Head, Field of view 240 mm wide, 1.00 mm slice spacing, Slice index 62
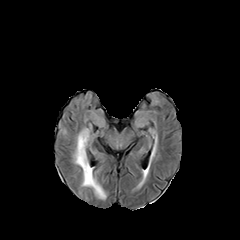
FLAIR MR.
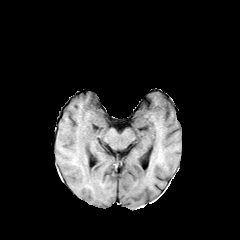
Same slice, T1-weighted MR.
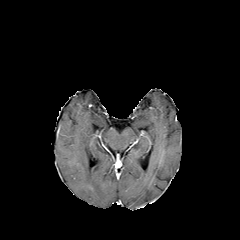
Post-contrast T1-weighted MRI.
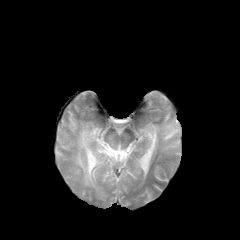
T2-weighted MR image.
edema:
  - rect(73, 128, 105, 199)